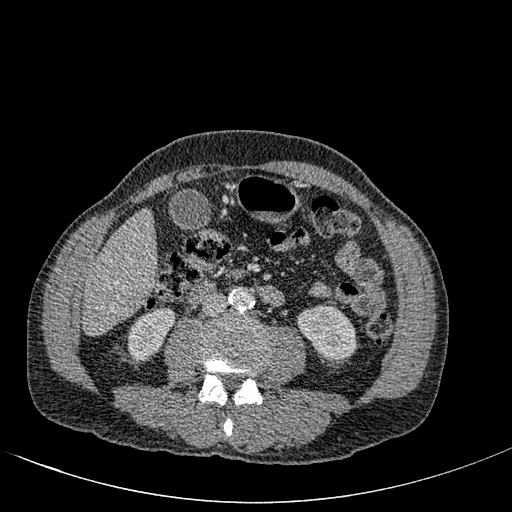 CT
2 kidney regions are bounded by (left=298, top=306, right=356, bottom=359), (left=128, top=308, right=174, bottom=360). The liver is located at (left=81, top=209, right=155, bottom=332).